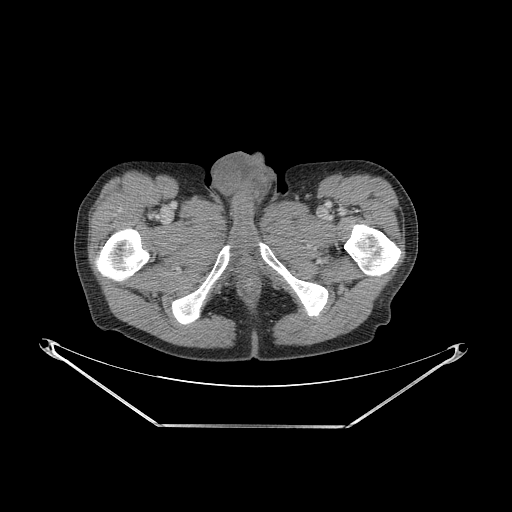 512x512 px, CT
Annotated regions:
* bone: (left=172, top=246, right=229, bottom=324), (left=259, top=243, right=327, bottom=315), (left=95, top=228, right=149, bottom=280), (left=344, top=224, right=400, bottom=275)